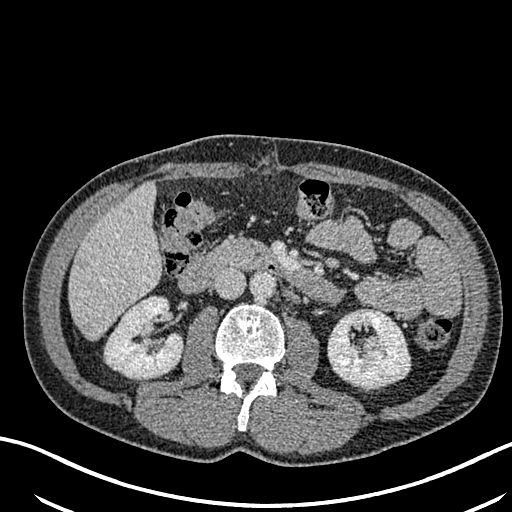 CT.

liver: [69,182,159,338] | kidney: [105,297,182,377], [328,310,409,387] | hepatic lesion: [74,257,89,268], [76,320,94,337]